FLAIR magnetic resonance.
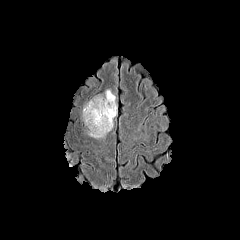
T1-weighted MR.
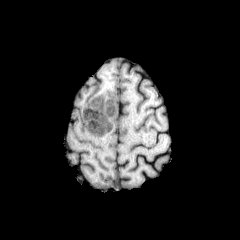
Post-contrast T1-weighted MR image.
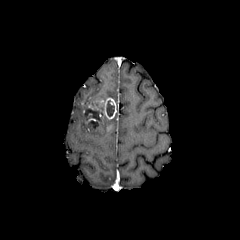
T2-weighted MR image.
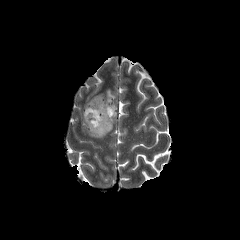
240x240
Non-enhancing tumor core: bounding box box(106, 100, 114, 116); box(91, 95, 103, 107); box(84, 107, 107, 129).
Enhancing tumor: bounding box box(89, 98, 117, 119).
Edema: bounding box box(105, 90, 115, 100); box(85, 119, 113, 137).